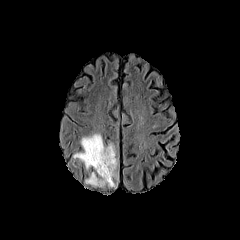
FLAIR magnetic resonance.
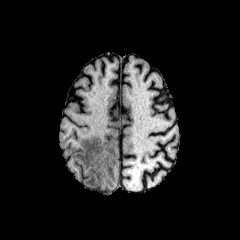
Same slice, T1-weighted MRI.
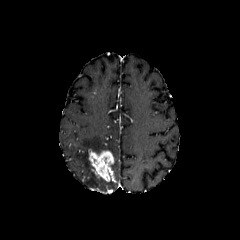
Post-contrast T1-weighted MR image.
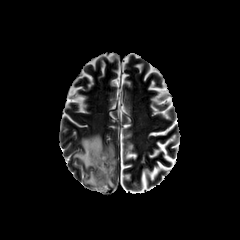
T2-weighted MRI.
Brain
<segmentation>
  <edema>x1=86 y1=172 x2=115 y2=187, x1=109 y1=158 x2=117 y2=175, x1=74 y1=134 x2=106 y2=170</edema>
  <enhancing_tumor>x1=88 y1=148 x2=117 y2=182</enhancing_tumor>
</segmentation>